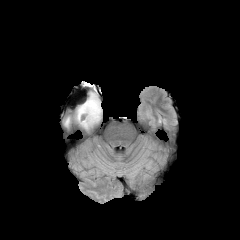
FLAIR magnetic resonance.
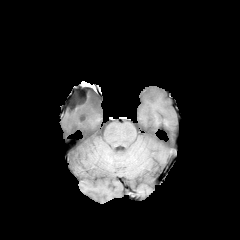
T1-weighted MRI of the same slice.
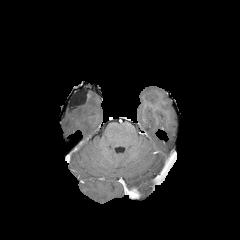
Same slice, post-contrast T1-weighted MR image.
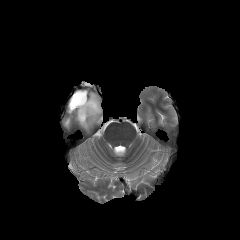
T2-weighted magnetic resonance.
Brain; Image size 240x240
Edema — region(64, 116, 72, 127); region(74, 91, 101, 130).